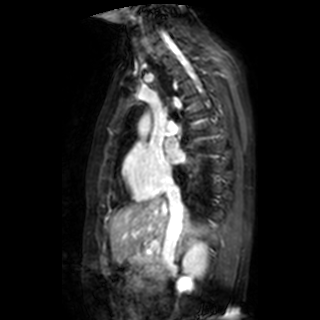 MR image, Heart
The left atrium is bounded by x1=164, y1=138, x2=185, y2=162.